Liver | Slice index 567 | Computed tomography | 512x512 px
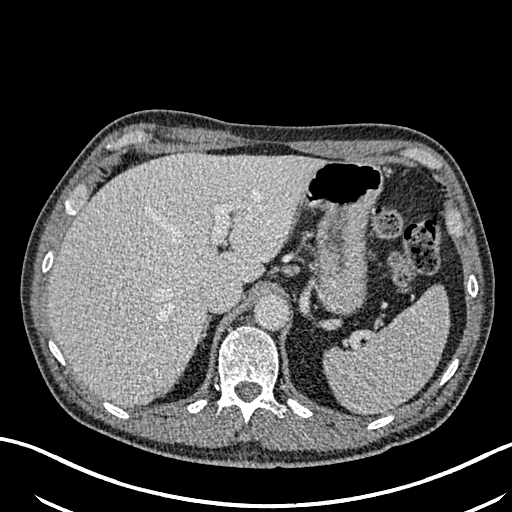 liver_lesion:
  - [150, 387, 167, 397]
liver:
  - [49, 154, 325, 406]